MRI slice | Slice index 11
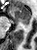
{"anterior_hippocampus": ["8 7 31 22"], "posterior_hippocampus": ["21 22 28 25"]}